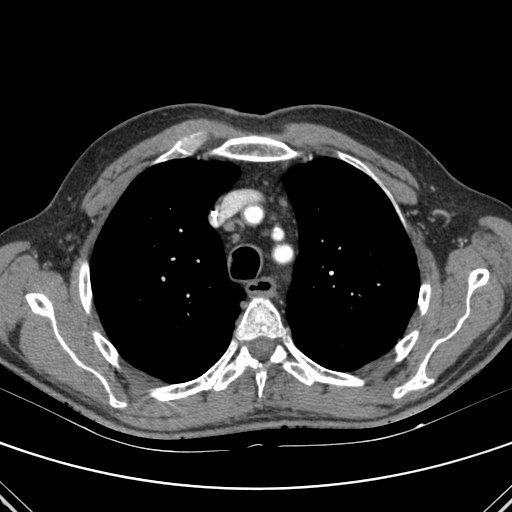
CT

2 lung regions are bounded by x1=90, y1=159, x2=245, y2=383; x1=283, y1=157, x2=419, y2=371. 11 bone regions appear at x1=340, y1=153, x2=376, y2=181; x1=93, y1=331, x2=118, y2=366; x1=211, y1=136, x2=296, y2=161; x1=150, y1=341, x2=266, y2=400; x1=155, y1=138, x2=193, y2=162; x1=236, y1=297, x2=363, y2=386; x1=79, y1=262, x2=91, y2=313; x1=25, y1=293, x2=126, y2=407; x1=418, y1=283, x2=430, y2=314; x1=393, y1=268, x2=489, y2=398; x1=395, y1=330, x2=418, y2=361.